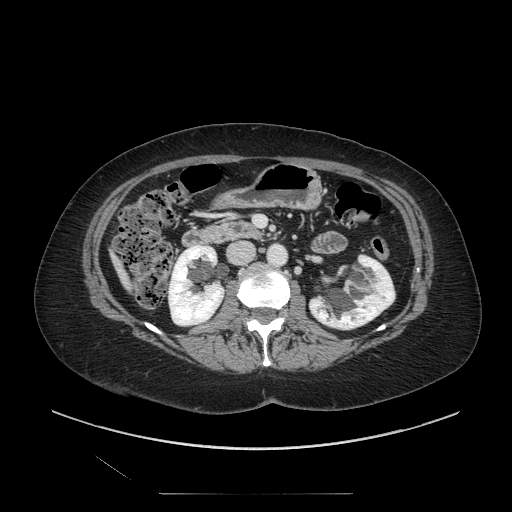
CT image. 512x512.
pancreas: region(203, 221, 264, 243)